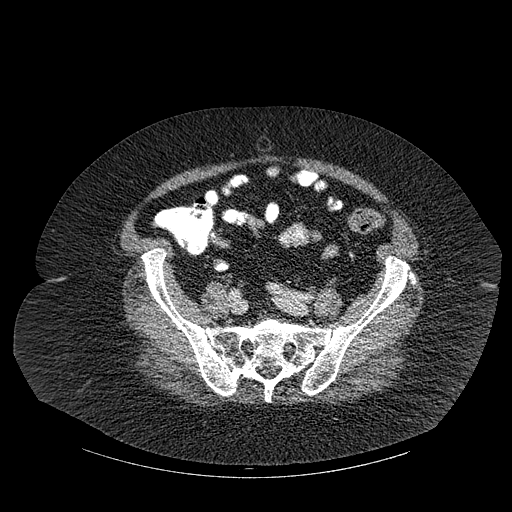 CT scan slice
The bone is at <box>141,248,415,401</box>.